240x240; Slice 105/155; Head; Image width 240 mm
FLAIR MR.
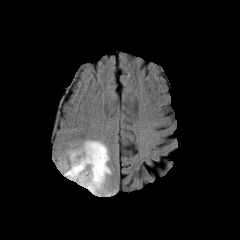
T1-weighted MR.
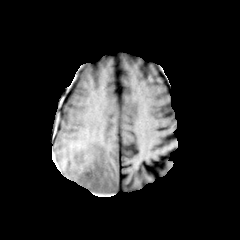
Post-contrast T1-weighted MR image.
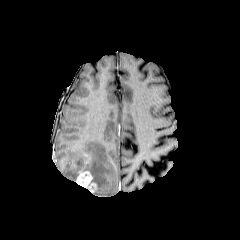
T2-weighted MRI.
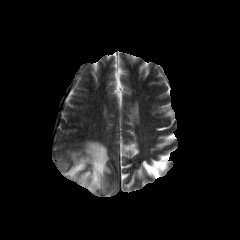
enhancing tumor: [76,171,97,191] | edema: [64,140,111,193]